Slice 274/537. CT slice.

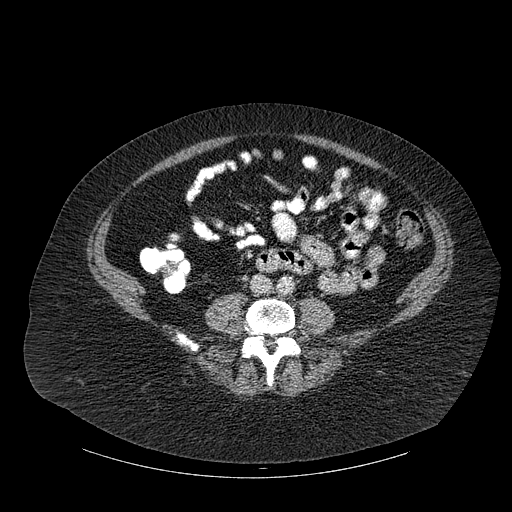
Bone at bbox=[177, 334, 197, 350]; bbox=[242, 299, 300, 385].